FLAIR MR.
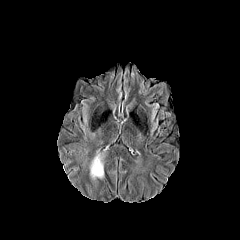
T1-weighted MR.
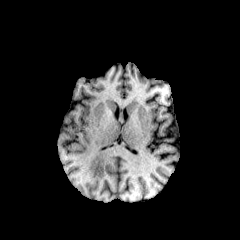
Post-contrast T1-weighted MR.
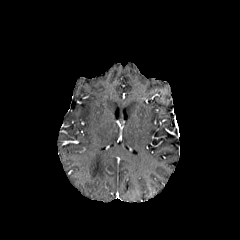
T2-weighted MR image.
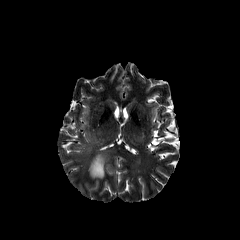
Head.
<segmentation>
  <edema>box(89, 153, 105, 179)</edema>
</segmentation>